Computed tomography; Liver

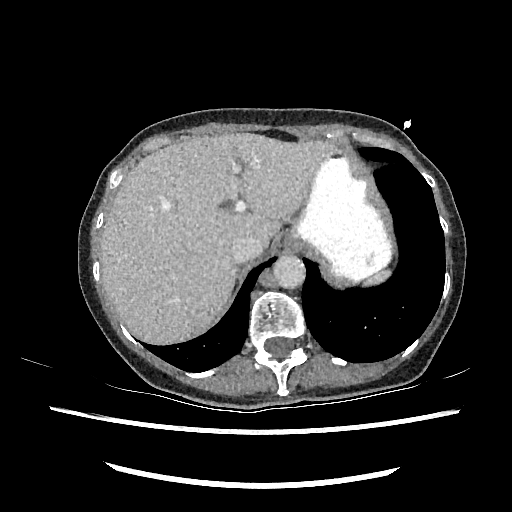
liver:
  - [x1=102, y1=133, x2=328, y2=342]